CT scan slice; Abdomen; Slice index 392; Image size 512x512 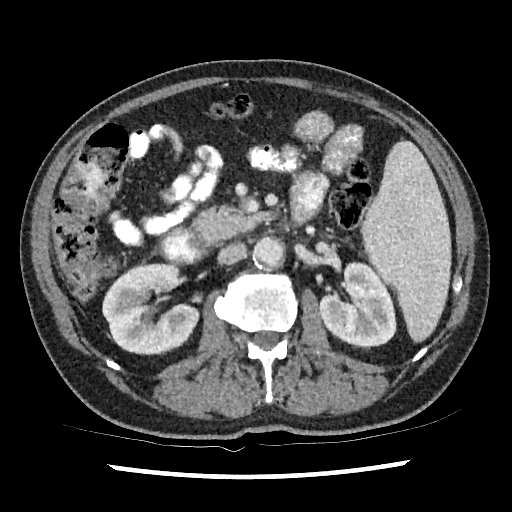 {
  "kidney": [
    "<box>103,264,198,353</box>",
    "<box>319,263,395,346</box>"
  ]
}